CT image; Liver 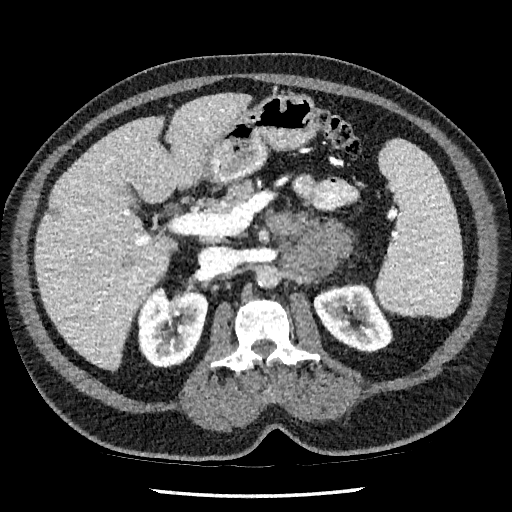
The liver is bounded by rect(36, 94, 249, 369). 2 liver lesion regions are located at rect(120, 257, 134, 269); rect(48, 208, 59, 215). 2 kidney regions appear at rect(314, 286, 391, 350); rect(139, 289, 207, 366).